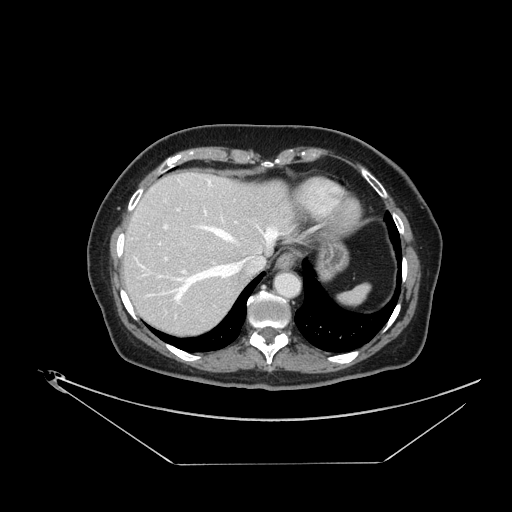

512x512 | CT slice | Abdomen
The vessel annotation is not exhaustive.
hepatic vessel: l=157, t=275, r=163, b=277; l=135, t=258, r=150, b=275; l=161, t=246, r=263, b=303; l=194, t=225, r=233, b=242; l=267, t=246, r=270, b=248; l=204, t=210, r=205, b=214; l=208, t=180, r=210, b=183; l=164, t=257, r=167, b=259; l=266, t=227, r=276, b=239; l=163, t=224, r=167, b=229